CT slice, Image size 512x512, Slice 46/82

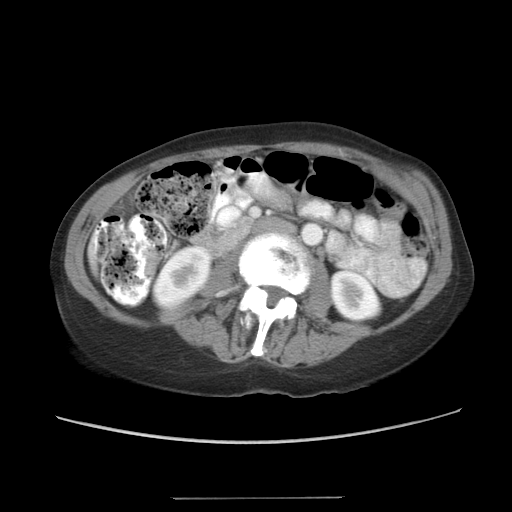
Findings:
- colon tumor: (142,248,160,276)